CT scan slice; Image size 512x512; Slice 29 of 81; Image width 376 mm

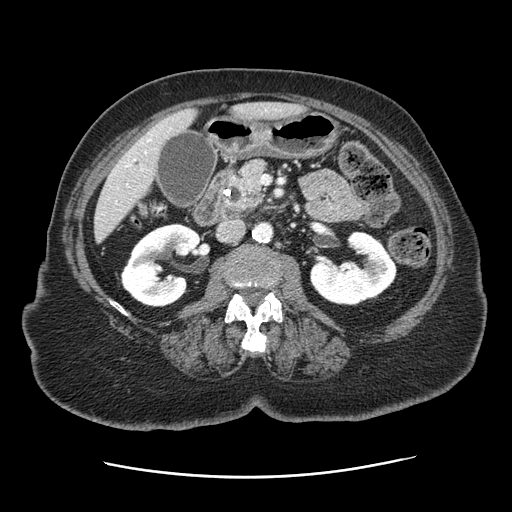

The pancreas is located at (216, 158, 269, 217).